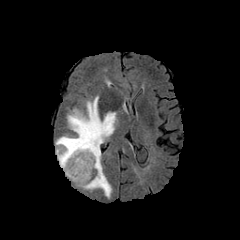
FLAIR MR.
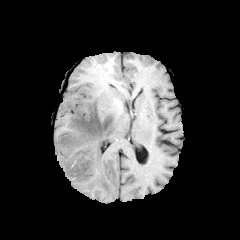
T1-weighted MRI.
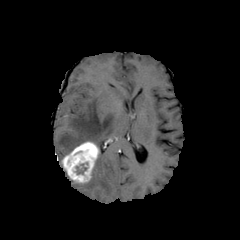
Post-contrast T1-weighted MR image of the same slice.
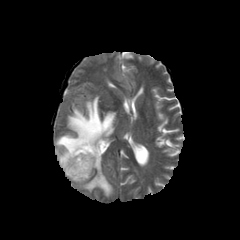
T2-weighted magnetic resonance of the same slice.
edema:
  - 55:96:116:167
  - 78:150:112:197
enhancing_tumor:
  - 61:142:99:184